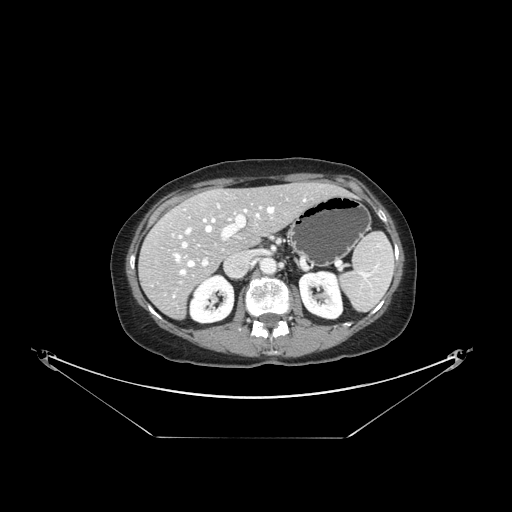 CT image

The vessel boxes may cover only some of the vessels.
7 hepatic vessel regions are located at bbox=[223, 215, 244, 237]; bbox=[203, 261, 206, 264]; bbox=[206, 226, 210, 230]; bbox=[186, 230, 189, 232]; bbox=[212, 219, 214, 221]; bbox=[268, 207, 272, 211]; bbox=[183, 243, 186, 246].